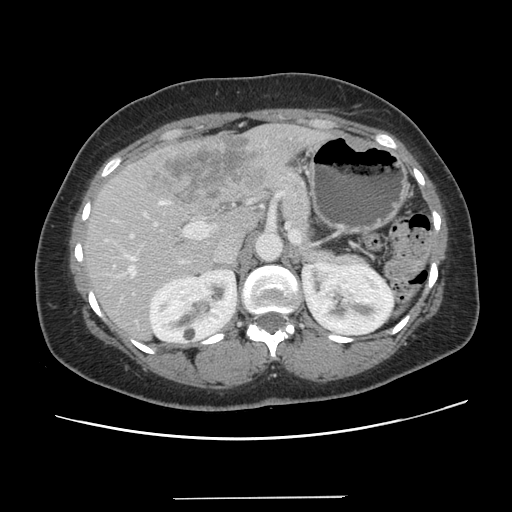

CT scan slice
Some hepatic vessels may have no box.
Findings:
• liver tumor: box(149, 135, 265, 206)
• hepatic vessel: box(154, 223, 156, 225); box(144, 213, 147, 216); box(125, 254, 135, 260); box(128, 266, 135, 276); box(198, 221, 209, 238); box(184, 223, 195, 235); box(130, 235, 133, 237); box(160, 201, 169, 204); box(118, 274, 123, 276)